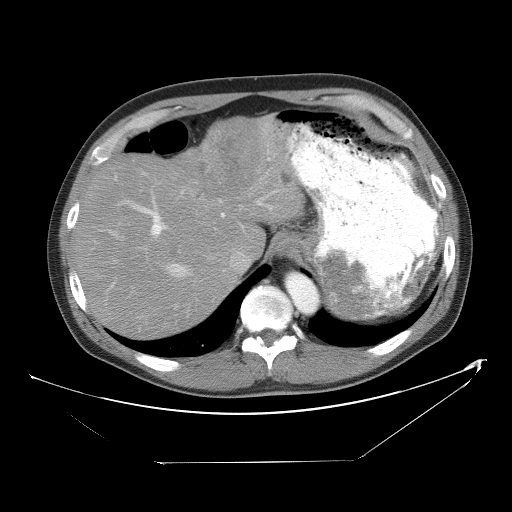

CT image, Liver
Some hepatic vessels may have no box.
hepatic vessel: (119, 201, 127, 204), (181, 191, 183, 194), (264, 204, 271, 205), (256, 190, 278, 203), (152, 218, 153, 227), (141, 248, 144, 248), (219, 200, 222, 202), (168, 264, 191, 276), (130, 203, 136, 207), (150, 228, 151, 234), (143, 172, 145, 174), (152, 194, 154, 209), (153, 236, 156, 236), (162, 222, 164, 224), (114, 176, 116, 179) | liver tumor: (167, 250, 179, 257), (219, 137, 240, 169), (282, 174, 289, 186)